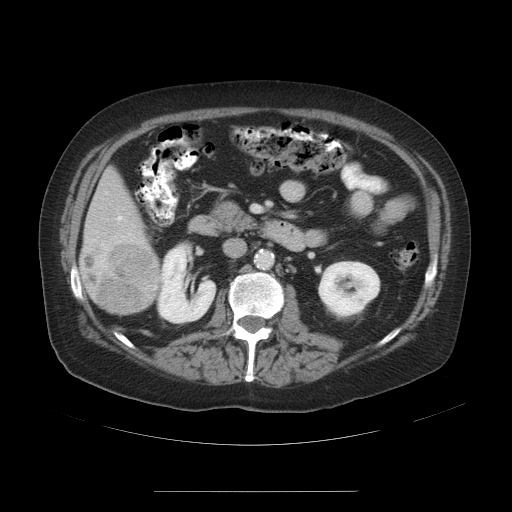 CT slice
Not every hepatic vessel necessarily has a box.
* liver tumor: box=[80, 241, 159, 313]
* hepatic vessel: box=[117, 216, 121, 220]; box=[105, 191, 107, 194]